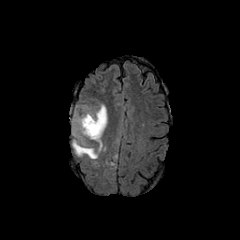
FLAIR MR.
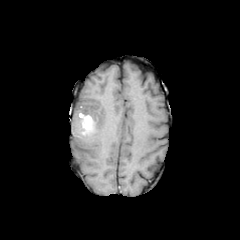
T1-weighted MR.
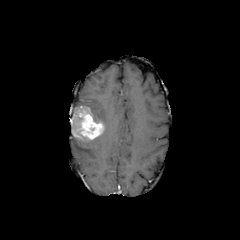
Post-contrast T1-weighted MR of the same slice.
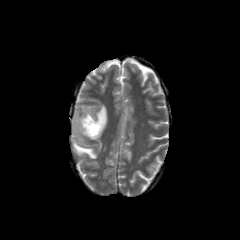
T2-weighted MR image.
Brain
Enhancing tumor at <box>70,106,104,141</box>.
Edema at <box>72,103,107,159</box>.